FLAIR MR.
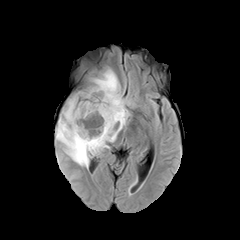
T1-weighted magnetic resonance.
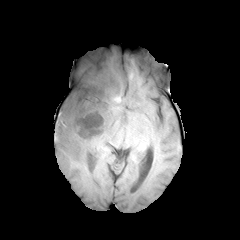
Post-contrast T1-weighted MRI.
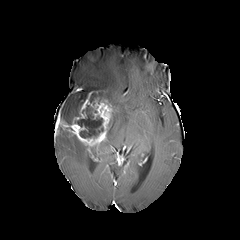
T2-weighted MRI.
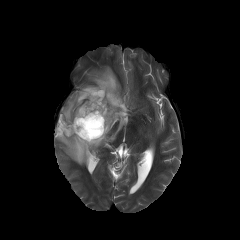
<segmentation>
  <edema>60, 90, 83, 123; 55, 68, 129, 168</edema>
  <enhancing_tumor>55, 91, 111, 145</enhancing_tumor>
  <non-enhancing_tumor_core>77, 105, 103, 138; 76, 88, 107, 116</non-enhancing_tumor_core>
</segmentation>